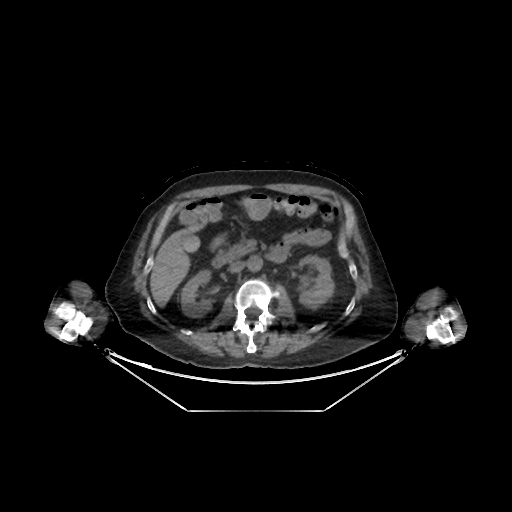 Abdomen; CT image
2 kidney regions appear at [178, 268, 215, 317], [295, 253, 335, 310]. The liver appears at [150, 222, 207, 304].